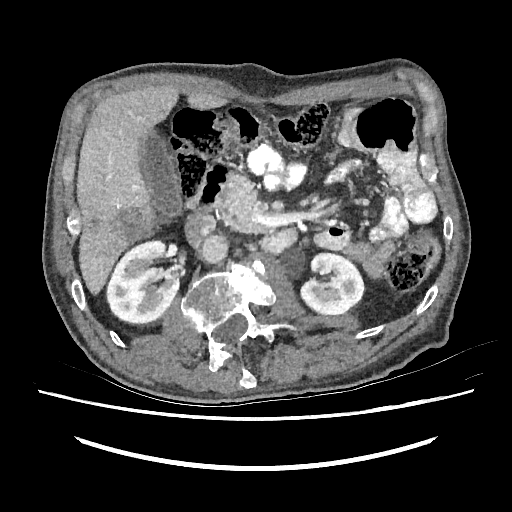
CT, 512x512 px
kidney:
  - bbox=[301, 253, 363, 314]
  - bbox=[107, 241, 178, 322]
hepatic_lesion:
  - bbox=[85, 207, 149, 243]
liver:
  - bbox=[187, 92, 228, 109]
  - bbox=[79, 226, 129, 294]
  - bbox=[77, 87, 178, 239]